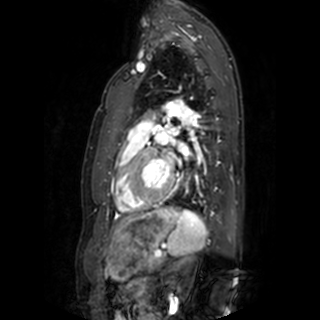

MR image.

left atrium: [178,142,189,155], [167,127,178,135], [161,160,170,172], [156,133,165,142]